CT | Slice 40/141 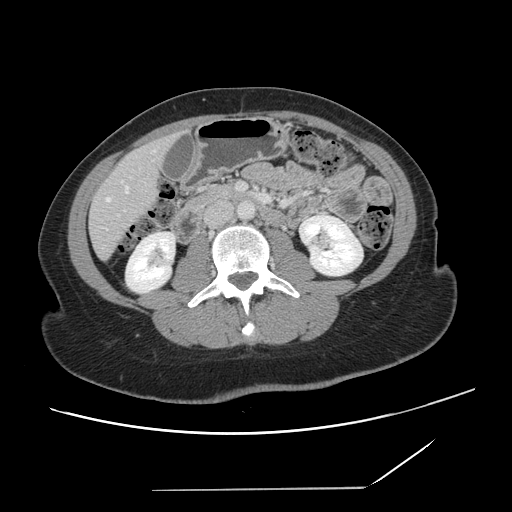

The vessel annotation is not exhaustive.
3 hepatic vessel regions are bounded by x1=126, y1=186, x2=128, y2=192; x1=107, y1=198, x2=109, y2=200; x1=152, y1=150, x2=154, y2=152.